512x512 px, Liver, CT scan slice
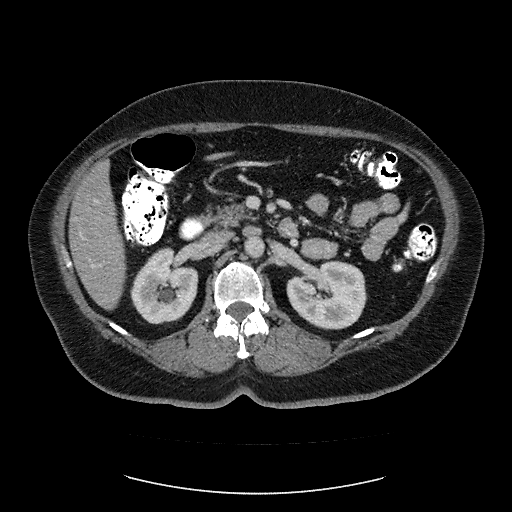

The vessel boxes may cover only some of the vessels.
{"hepatic_vessel": ["l=92, t=264, r=101, b=267", "l=96, t=200, r=97, b=202"]}